Field of view 373x373 mm | Slice 285/771 | Abdomen | Computed tomography 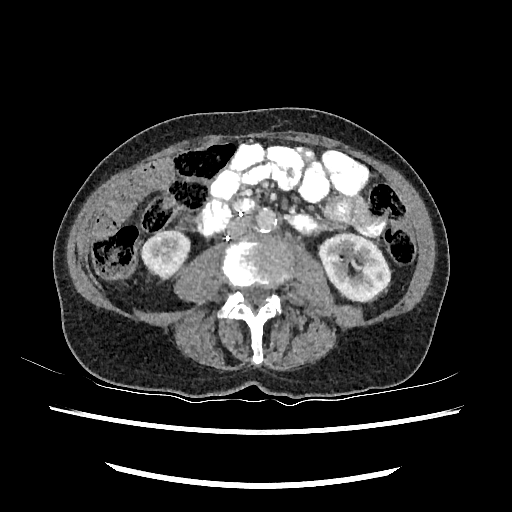
2 kidney regions appear at bbox=[142, 231, 189, 276]; bbox=[320, 233, 389, 300].